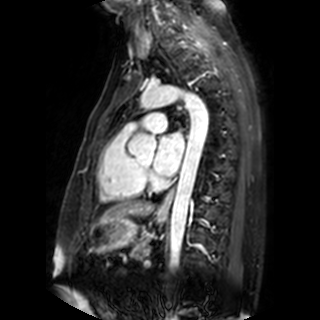

Image size 320x320. Cardiac. MRI.
Left atrium: bounding box [153, 132, 184, 175].